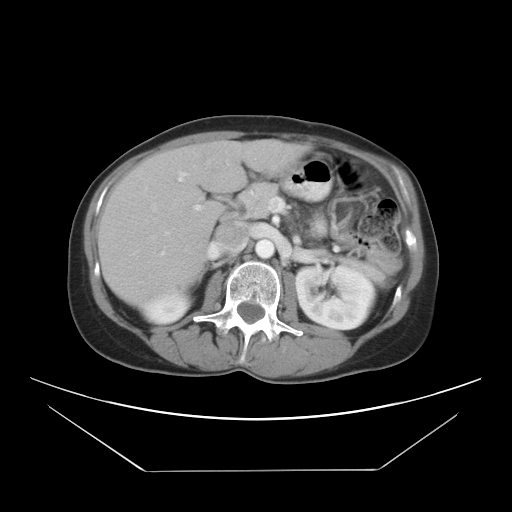

CT slice | Abdomen

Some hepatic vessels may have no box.
Hepatic vessel: bounding box box=[165, 231, 167, 233]; box=[160, 250, 164, 254]; box=[183, 176, 184, 179]; box=[132, 250, 137, 254]; box=[151, 202, 155, 210]; box=[193, 205, 195, 209]; box=[238, 144, 242, 149]; box=[151, 235, 155, 237]; box=[196, 204, 202, 209]; box=[245, 145, 255, 158]; box=[184, 246, 187, 249]; box=[178, 170, 187, 180]; box=[196, 210, 199, 210]; box=[225, 160, 228, 163].